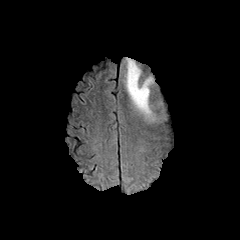
FLAIR MR.
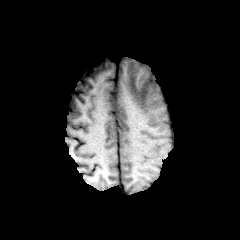
T1-weighted MR.
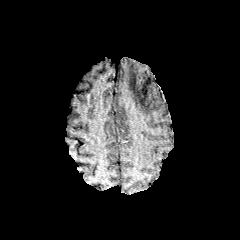
Post-contrast T1-weighted magnetic resonance.
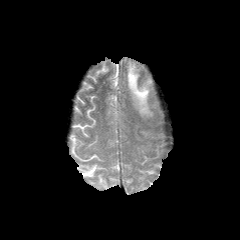
T2-weighted MR image.
Edema at rect(126, 58, 152, 116).